512x512 px; CT image; Field of view 400 mm wide, 0.80 mm slice spacing
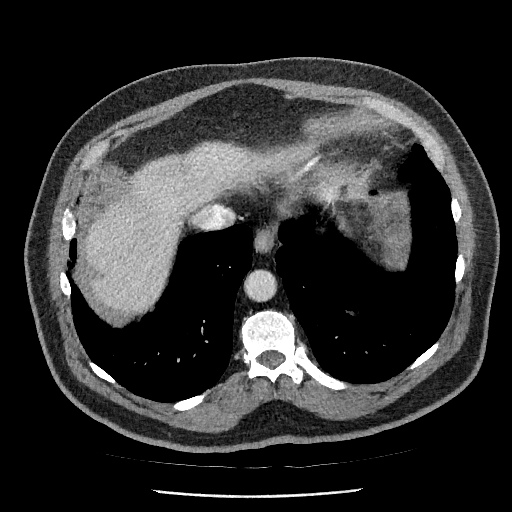

The liver appears at l=86, t=143, r=275, b=312.